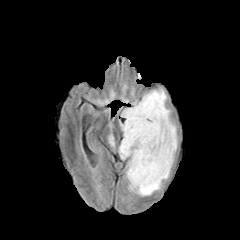
FLAIR MR.
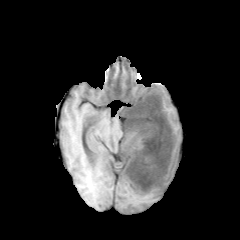
Same slice, T1-weighted MRI.
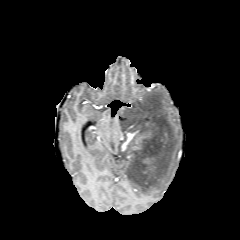
Same slice, post-contrast T1-weighted MRI.
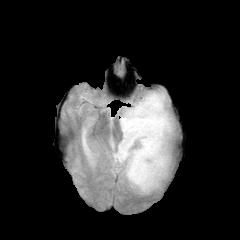
T2-weighted MR image.
Head
Non-enhancing tumor core: bounding box left=119, top=93, right=171, bottom=194.
Enhancing tumor: bounding box left=121, top=131, right=136, bottom=150.
Edema: bounding box left=122, top=88, right=177, bottom=196; left=130, top=139, right=141, bottom=149.